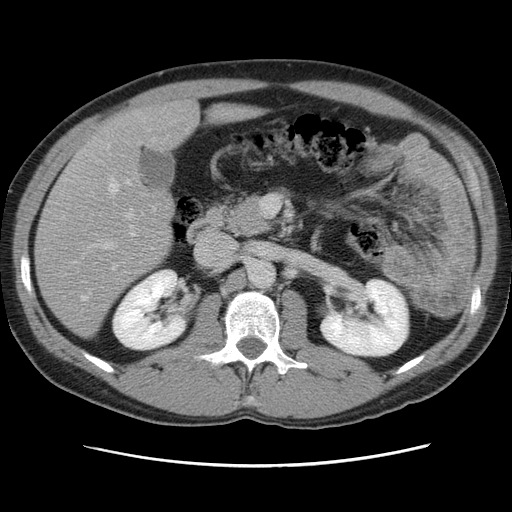

512x512 px; Liver; Computed tomography
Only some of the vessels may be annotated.
Hepatic vessel at l=149, t=129, r=150, b=131; l=153, t=208, r=155, b=210; l=130, t=225, r=135, b=236; l=108, t=144, r=109, b=148; l=82, t=296, r=87, b=300; l=112, t=264, r=116, b=269; l=90, t=242, r=113, b=249; l=109, t=178, r=118, b=192; l=126, t=209, r=133, b=218.